240x240 px | Head
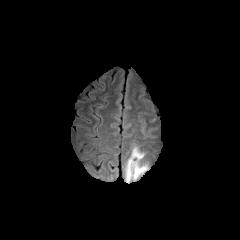
FLAIR MR.
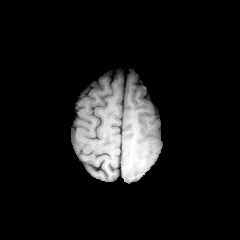
T1-weighted MR.
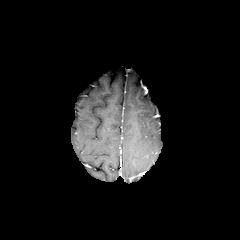
Post-contrast T1-weighted MR of the same slice.
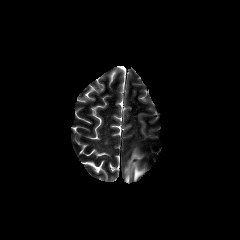
Same slice, T2-weighted MR.
• edema: 123:148:147:182